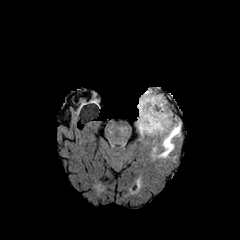
FLAIR MRI.
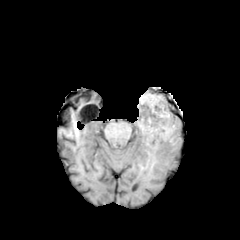
T1-weighted MR.
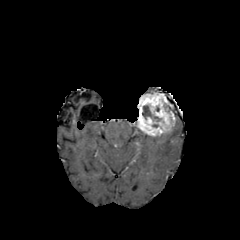
Post-contrast T1-weighted MR image of the same slice.
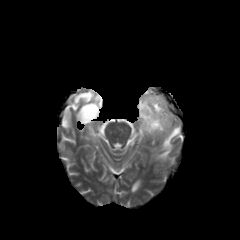
T2-weighted MR image.
non-enhancing tumor core: 142:105:161:120 | edema: 151:121:180:161 | enhancing tumor: 138:91:176:136